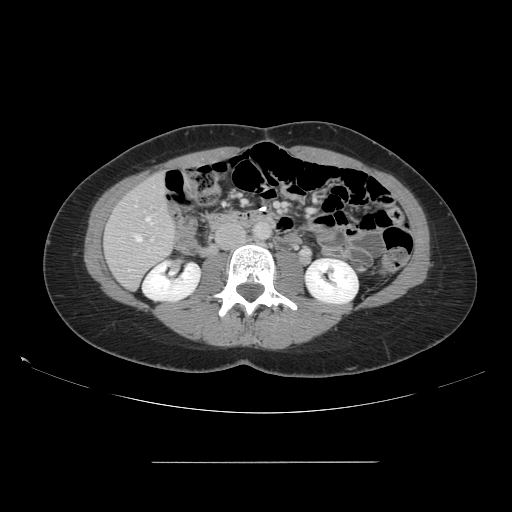 Liver; CT image
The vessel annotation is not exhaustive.
Annotated regions:
- hepatic vessel: rect(135, 205, 136, 206); rect(151, 239, 152, 240); rect(146, 217, 151, 224); rect(134, 234, 141, 241); rect(148, 249, 149, 250); rect(128, 269, 130, 270)